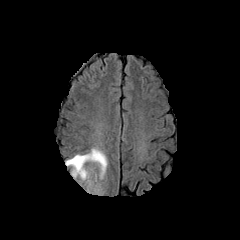
FLAIR MR.
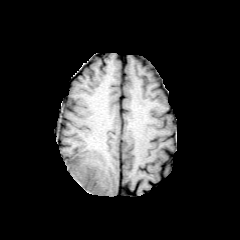
T1-weighted MRI of the same slice.
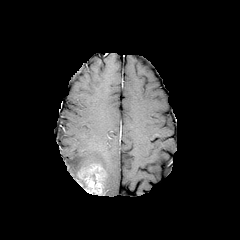
Post-contrast T1-weighted MR image.
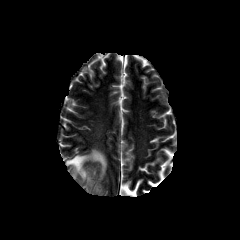
T2-weighted MR image.
The enhancing tumor is at left=76, top=166, right=104, bottom=194. The edema is at left=65, top=147, right=107, bottom=177.